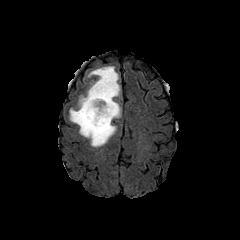
FLAIR magnetic resonance.
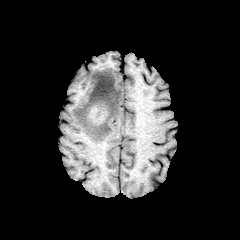
T1-weighted MRI of the same slice.
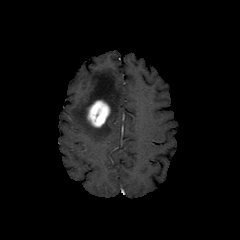
Same slice, post-contrast T1-weighted MR.
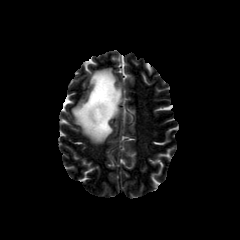
T2-weighted MR image of the same slice.
Brain; Image size 240x240
Enhancing tumor: bounding box box=[86, 99, 110, 127].
Edema: bounding box box=[69, 66, 122, 147].